CT slice

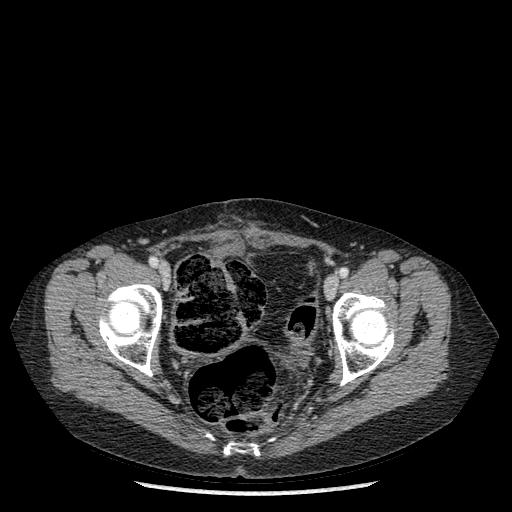 <segmentation>
  <bone>[x1=332, y1=290, x2=395, y2=385], [x1=223, y1=441, x2=259, y2=455], [x1=98, y1=282, x2=162, y2=376]</bone>
</segmentation>